FLAIR MRI.
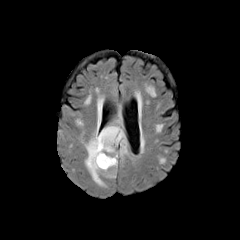
T1-weighted magnetic resonance.
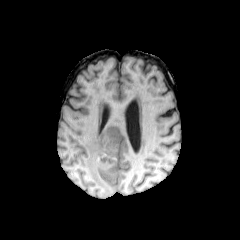
Post-contrast T1-weighted MRI.
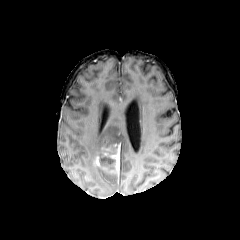
T2-weighted MR image.
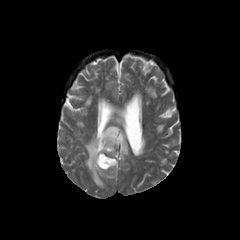
Head.
- enhancing tumor: <bbox>93, 143, 120, 176</bbox>
- edema: <bbox>81, 104, 129, 186</bbox>
- non-enhancing tumor core: <bbox>97, 142, 119, 169</bbox>